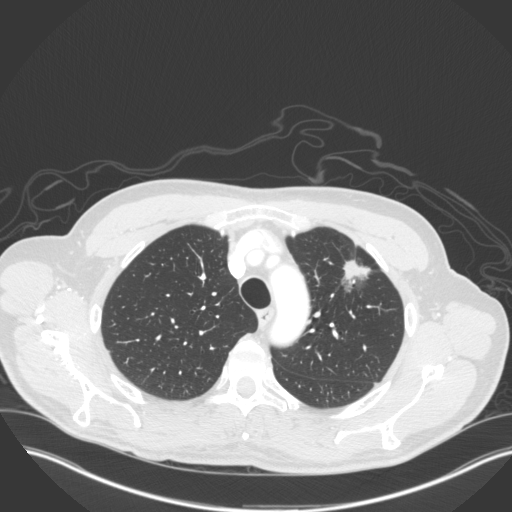

CT scan slice, Chest
Lung tumor = 340:256:371:293.